CT image, Image size 512x512

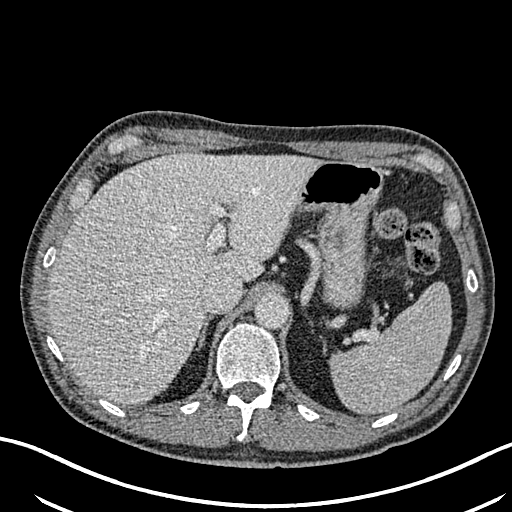

liver:
  - bbox=[49, 154, 323, 405]